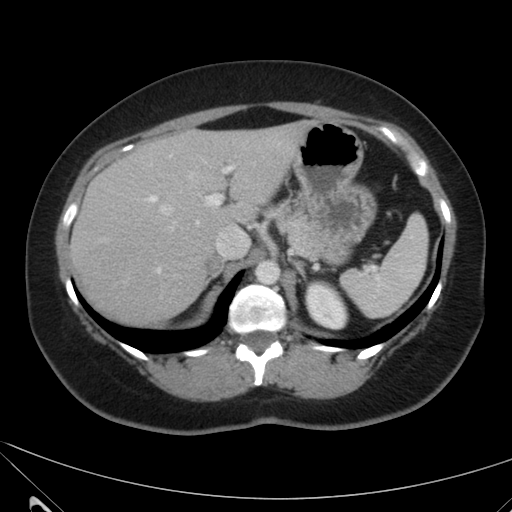

CT image | Abdomen
Kidney — 307,285,344,327.
Liver — 68,122,310,323.